240x240 px. Slice 93 of 155. Head.
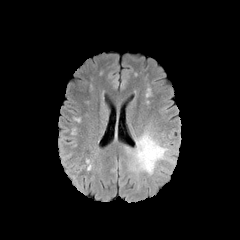
FLAIR MR.
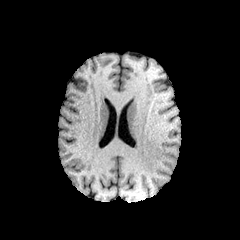
T1-weighted MRI.
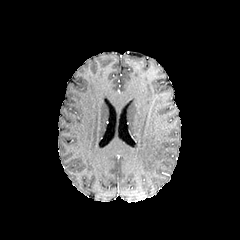
Post-contrast T1-weighted magnetic resonance.
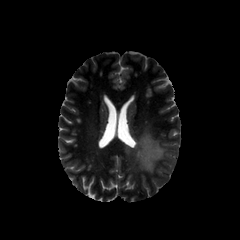
T2-weighted magnetic resonance.
Edema = [125,131,167,173].